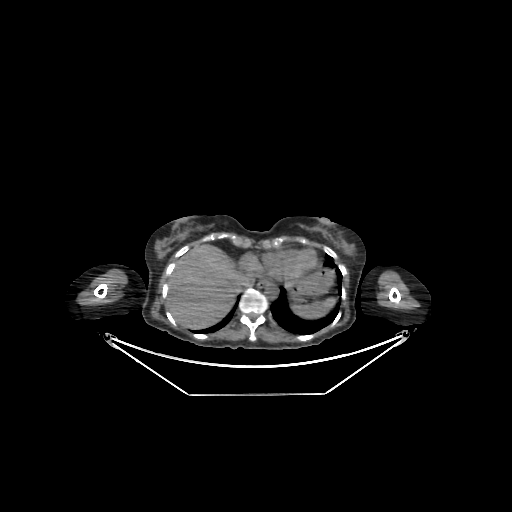 CT scan slice

liver: (166, 245, 253, 329)